FLAIR magnetic resonance.
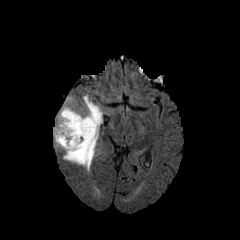
T1-weighted MR.
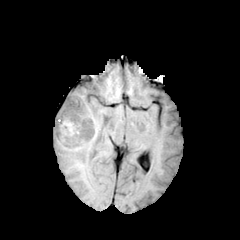
Post-contrast T1-weighted magnetic resonance.
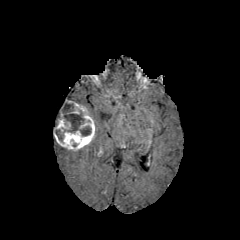
T2-weighted MR image.
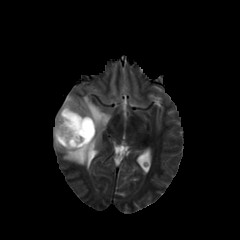
Findings:
* non-enhancing tumor core: region(56, 129, 64, 142); region(62, 103, 91, 136)
* edema: region(55, 102, 65, 125); region(54, 95, 111, 173)
* enhancing tumor: region(53, 99, 94, 151)